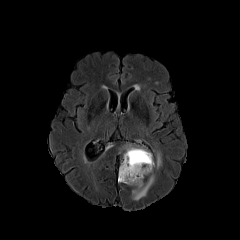
FLAIR MRI.
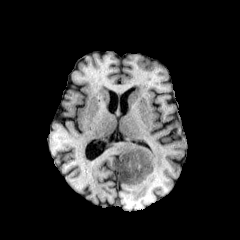
T1-weighted MRI.
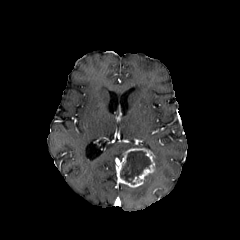
Post-contrast T1-weighted MRI of the same slice.
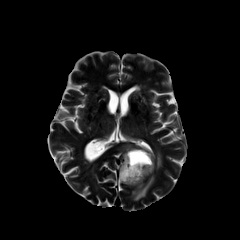
Same slice, T2-weighted MR image.
240x240 px
edema:
  - box(156, 151, 161, 168)
  - box(132, 174, 154, 200)
enhancing_tumor:
  - box(117, 147, 155, 187)
non-enhancing_tumor_core:
  - box(120, 150, 150, 185)